Computed tomography; Field of view 404 mm wide, 0.70 mm slice spacing; Slice 486/908 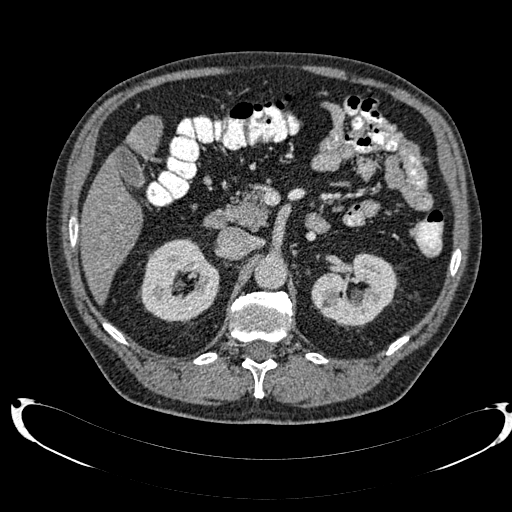

* liver: {"x1": 127, "y1": 116, "x2": 161, "y2": 155}, {"x1": 81, "y1": 154, "x2": 141, "y2": 303}
* kidney: {"x1": 311, "y1": 253, "x2": 396, "y2": 326}, {"x1": 140, "y1": 239, "x2": 219, "y2": 321}